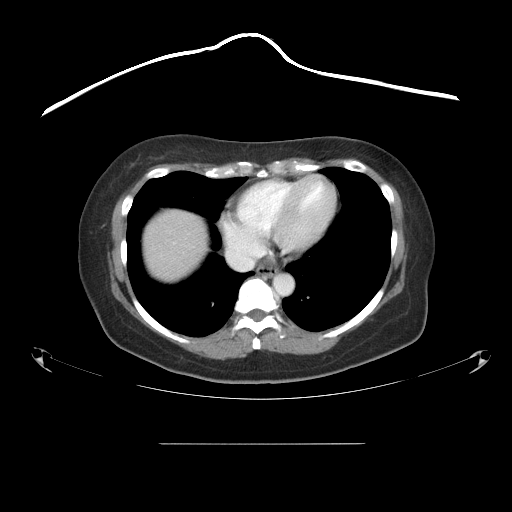
Abdomen. CT image.

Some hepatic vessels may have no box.
hepatic vessel: bbox(227, 249, 258, 269)